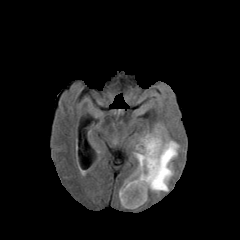
FLAIR MR.
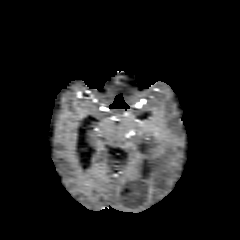
T1-weighted MR image of the same slice.
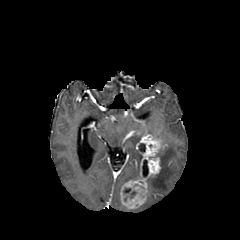
Post-contrast T1-weighted MR.
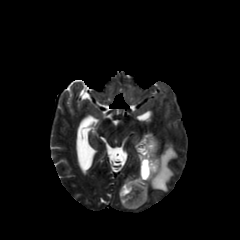
T2-weighted MR image.
Brain. 240x240 px.
2 edema regions are located at 147, 141, 178, 193; 134, 152, 141, 166. The enhancing tumor lies within 119, 134, 161, 208. 3 non-enhancing tumor core regions are located at 142, 160, 148, 177; 123, 188, 137, 198; 137, 143, 145, 153.